CT.
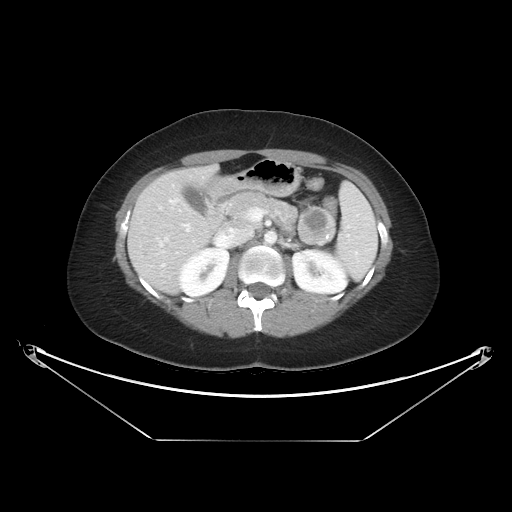
pancreatic_tumor:
  - 299,208,336,244
pancreas:
  - 311,233,335,245
  - 226,192,303,241